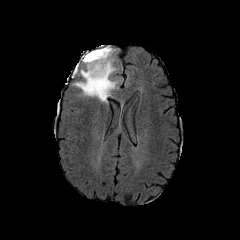
FLAIR magnetic resonance.
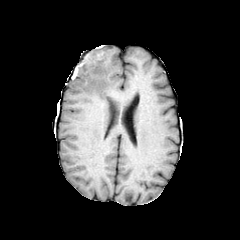
T1-weighted magnetic resonance.
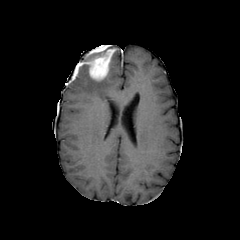
Post-contrast T1-weighted magnetic resonance of the same slice.
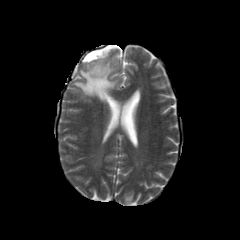
T2-weighted MRI.
Head
<segmentation>
  <edema>{"x1": 72, "y1": 64, "x2": 119, "y2": 103}</edema>
  <non-enhancing_tumor_core>{"x1": 82, "y1": 64, "x2": 89, "y2": 75}</non-enhancing_tumor_core>
  <enhancing_tumor>{"x1": 76, "y1": 45, "x2": 116, "y2": 81}</enhancing_tumor>
</segmentation>